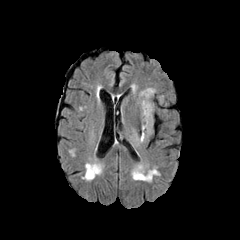
FLAIR MR image.
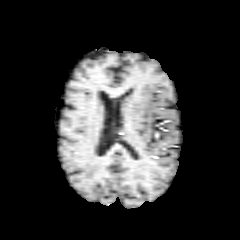
T1-weighted magnetic resonance.
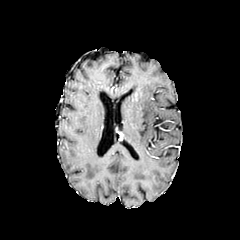
Post-contrast T1-weighted MR image.
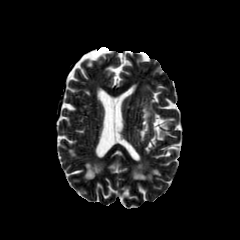
T2-weighted MRI of the same slice.
240x240 px
Edema: bounding box x1=140, y1=100, x2=152, y2=141; x1=141, y1=88, x2=154, y2=96.